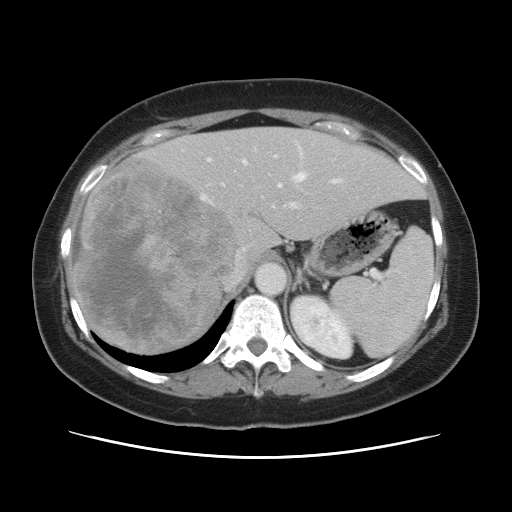 CT scan slice
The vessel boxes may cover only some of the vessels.
hepatic_vessel:
  - 242,159,246,163
  - 224,241,256,289
  - 284,202,299,208
  - 201,194,205,199
  - 274,155,276,157
  - 278,183,281,186
  - 296,172,306,180
  - 208,159,211,161
  - 221,183,223,185
  - 294,141,302,155
  - 333,179,341,183
liver_tumor:
  - 77,158,241,350